CT | Field of view 496 mm wide, 0.80 mm slice spacing

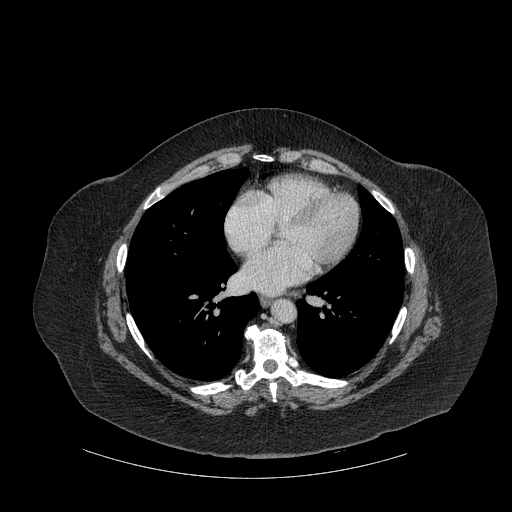
lung:
  - bbox(126, 168, 259, 380)
  - bbox(297, 188, 403, 377)
bone:
  - bbox(405, 248, 414, 272)
  - bbox(377, 196, 393, 212)
  - bbox(254, 155, 272, 160)
  - bbox(390, 307, 406, 342)
  - bbox(191, 383, 229, 394)
  - bbox(235, 325, 346, 401)
  - bbox(144, 188, 162, 208)
  - bbox(126, 314, 149, 356)
  - bbox(117, 244, 126, 271)